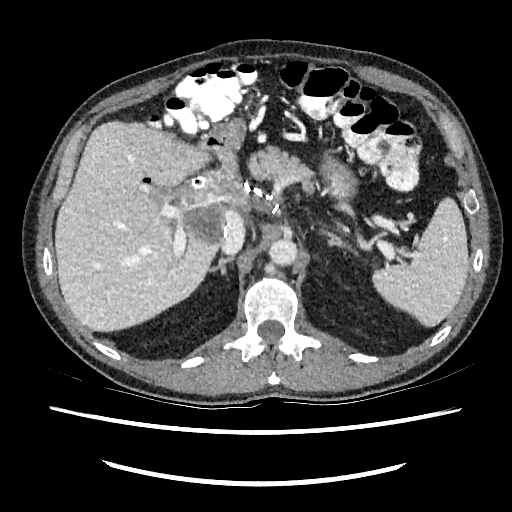 CT
The focal liver lesion appears at l=175, t=165, r=239, b=243. 2 liver regions are located at l=55, t=123, r=217, b=329; l=220, t=149, r=251, b=217.